CT. 512x512.
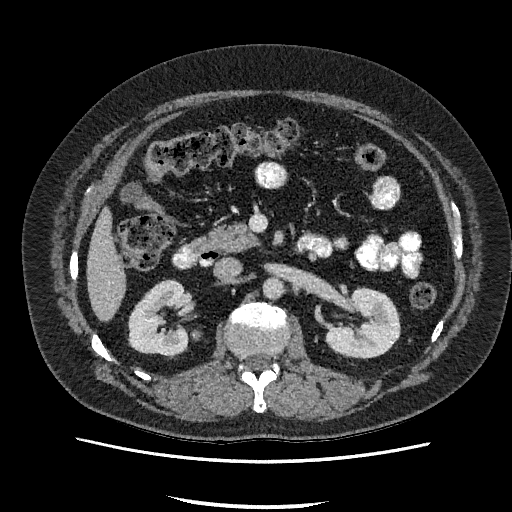 The liver appears at l=87, t=209, r=126, b=320. 2 kidney regions appear at l=327, t=289, r=399, b=357; l=129, t=281, r=187, b=354.